Field of view 495 mm wide, 1.50 mm slice spacing. CT slice. Slice 97 of 164.

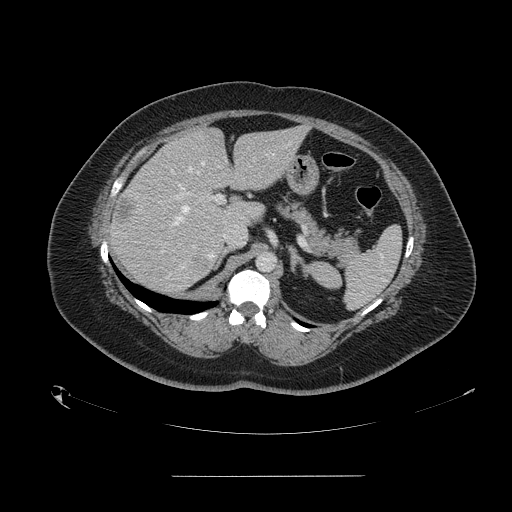
The spleen is located at [x1=308, y1=227, x2=401, y2=308].